Slice 94 of 144; CT image
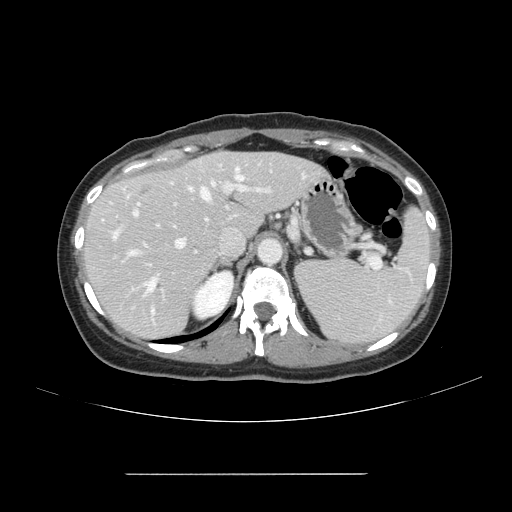
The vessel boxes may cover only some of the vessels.
Liver tumor: bounding box bbox=[138, 187, 147, 194].
Hepatic vessel: bounding box bbox=[133, 210, 137, 215]; bbox=[175, 238, 185, 247]; bbox=[144, 278, 155, 294]; bbox=[151, 309, 154, 314]; bbox=[129, 251, 137, 254]; bbox=[127, 195, 128, 197]; bbox=[212, 181, 214, 185]; bbox=[188, 187, 192, 190]; bbox=[201, 187, 210, 200]; bbox=[137, 203, 138, 205]; bbox=[112, 231, 118, 238]; bbox=[256, 188, 266, 191]; bbox=[235, 167, 246, 190].